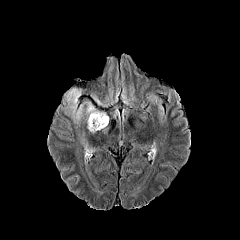
FLAIR MRI.
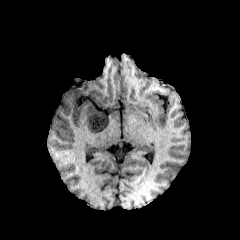
T1-weighted magnetic resonance.
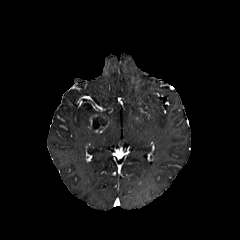
Same slice, post-contrast T1-weighted magnetic resonance.
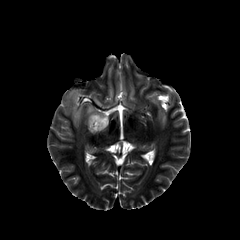
T2-weighted MR image.
Head
The non-enhancing tumor core lies within [x1=91, y1=112, x2=108, y2=132]. 3 edema regions are located at [x1=87, y1=145, x2=95, y2=154], [x1=91, y1=85, x2=120, y2=107], [x1=63, y1=89, x2=97, y2=128].